FLAIR magnetic resonance.
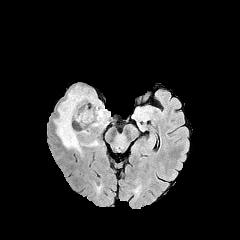
T1-weighted MRI.
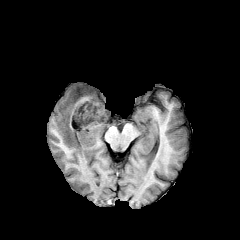
Post-contrast T1-weighted magnetic resonance.
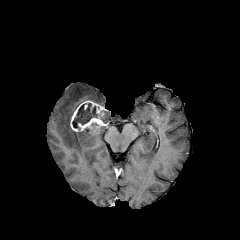
T2-weighted MRI.
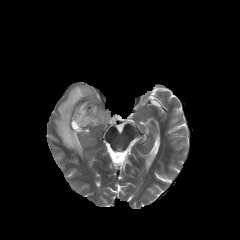
The edema is located at bbox=[54, 85, 99, 156]. The enhancing tumor is located at bbox=[70, 101, 108, 131]. 2 non-enhancing tumor core regions are located at bbox=[84, 123, 97, 132]; bbox=[72, 103, 97, 127].